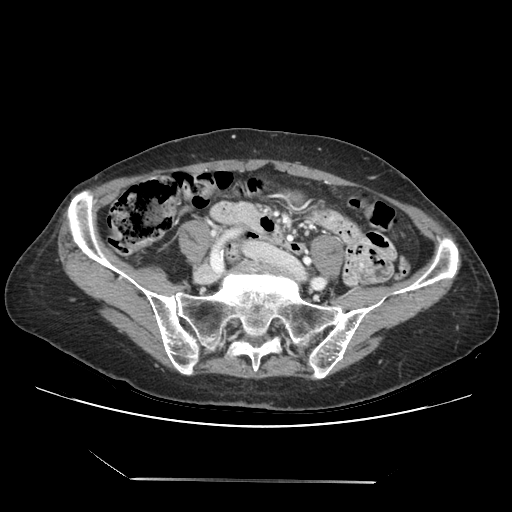

Computed tomography. Pancreas at 209 201 259 226.